512x512 px | Field of view 418x418 mm | Computed tomography
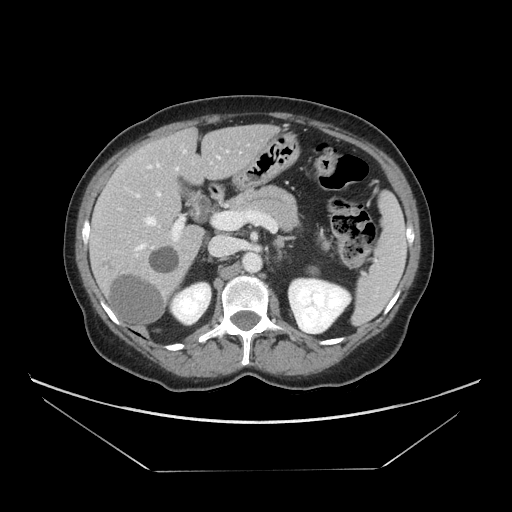 pancreas:
  - box=[230, 185, 300, 232]